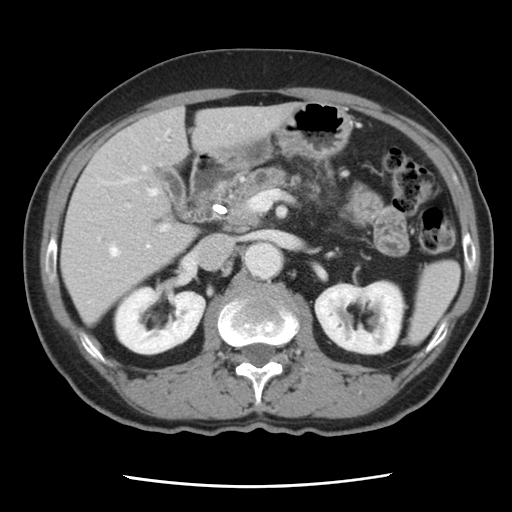 512x512 px, CT scan slice

Pancreas: bounding box <bbox>228, 168, 305, 213</bbox>.
Pancreatic tumor: bounding box <bbox>225, 203, 261, 227</bbox>.